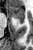

MR image
Posterior hippocampus at 20, 21, 23, 23.
Anterior hippocampus at 9, 6, 24, 20.